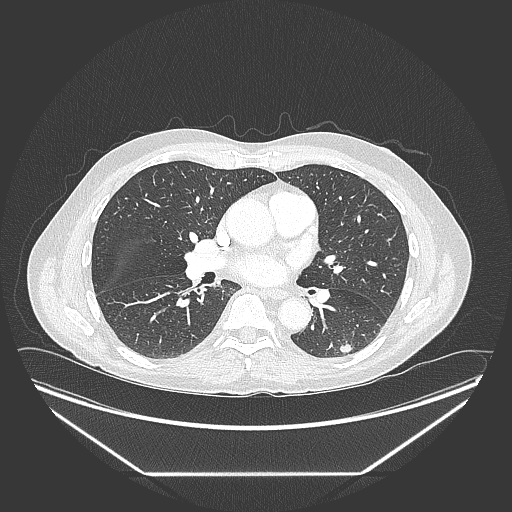 Computed tomography
Lung tumor at {"x1": 337, "y1": 339, "x2": 356, "y2": 355}.